Abdomen | CT image

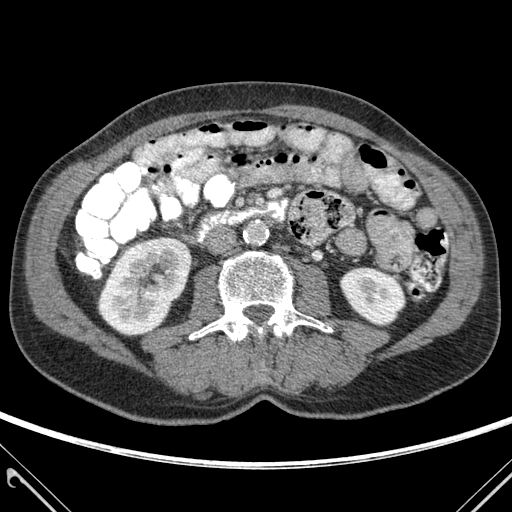
• kidney: left=341, top=268, right=403, bottom=323; left=99, top=238, right=187, bottom=334
• bone: left=189, top=251, right=332, bottom=340